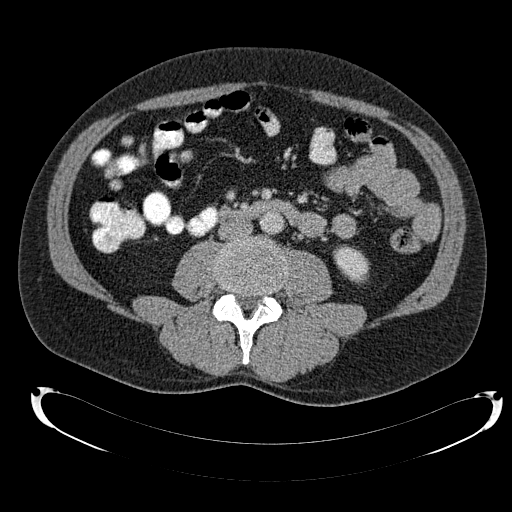 CT image | Abdomen | 512x512
Kidney: 335 247 367 280.